Image size 512x512 | CT scan slice | Abdomen 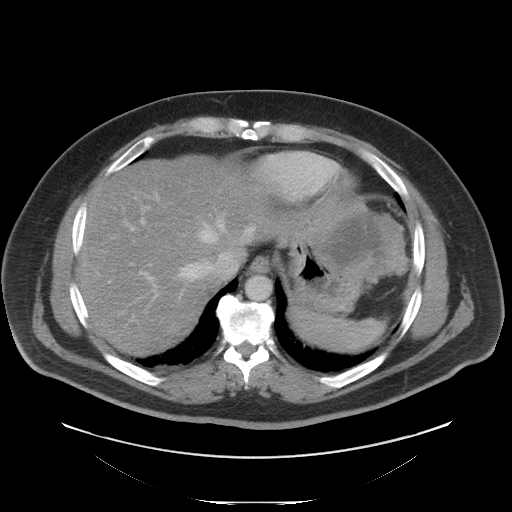

The pancreatic tumor lies within x1=314 y1=212 x2=405 y2=275. The pancreas is at x1=345 y1=261 x2=380 y2=278.